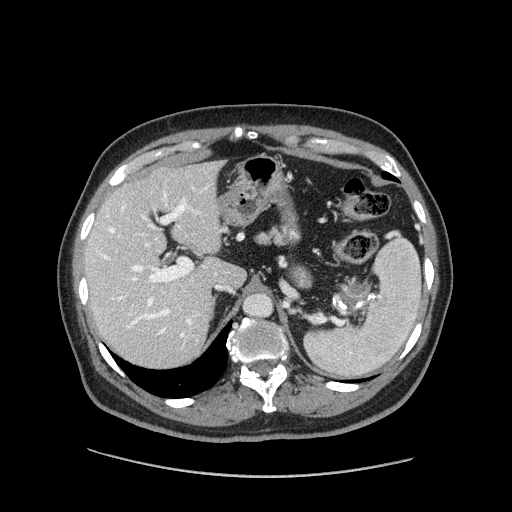

CT scan slice
<segmentation>
  <pancreatic_tumor>(left=342, top=282, right=370, bottom=305)</pancreatic_tumor>
  <pancreas>(left=344, top=304, right=366, bottom=321), (left=257, top=229, right=283, bottom=244)</pancreas>
</segmentation>